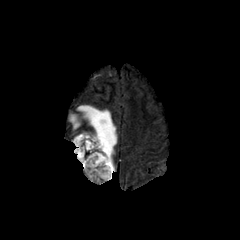
FLAIR MR.
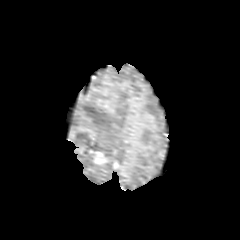
T1-weighted magnetic resonance of the same slice.
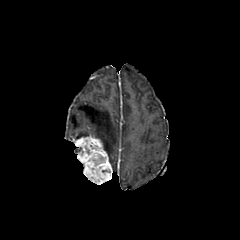
Post-contrast T1-weighted MR.
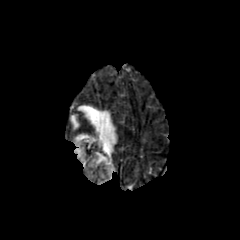
Same slice, T2-weighted magnetic resonance.
Head
2 edema regions appear at l=77, t=105, r=117, b=171; l=70, t=115, r=79, b=128. The enhancing tumor is located at l=72, t=134, r=112, b=184.